Field of view 338x338 mm. Slice 329/391. CT. 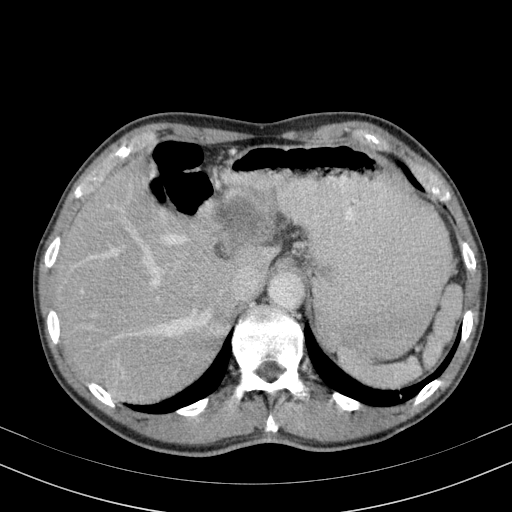
Liver lesion: left=218, top=197, right=264, bottom=241.
Liver: left=55, top=161, right=276, bottom=404.